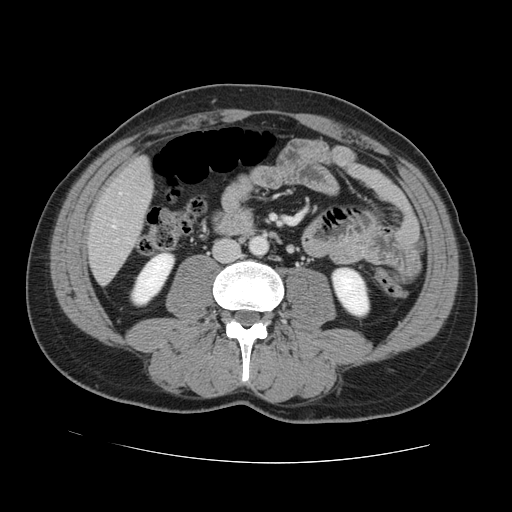
CT image
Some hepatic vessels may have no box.
Hepatic vessel: bounding box l=115, t=240, r=117, b=242; l=129, t=241, r=132, b=243; l=112, t=220, r=115, b=228.